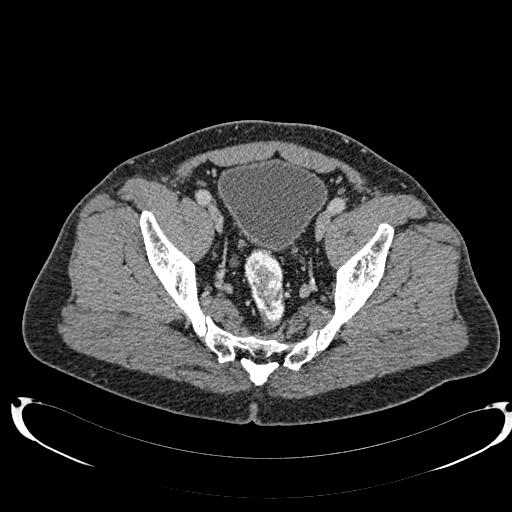 Computed tomography
The urinary bladder lies within [x1=219, y1=158, x2=327, y2=251].